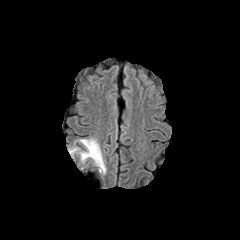
FLAIR magnetic resonance.
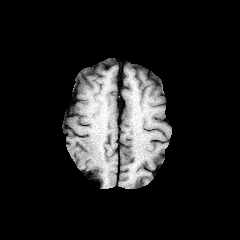
T1-weighted magnetic resonance.
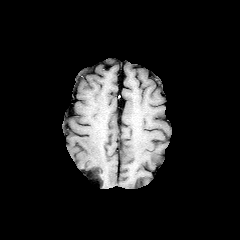
Post-contrast T1-weighted MR of the same slice.
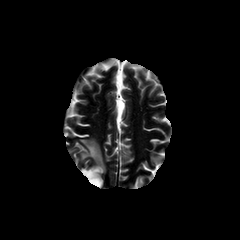
Same slice, T2-weighted magnetic resonance.
240x240 px.
Edema: bounding box 68 136 107 175.